Slice 28 of 41, Image size 512x512, CT, Abdomen
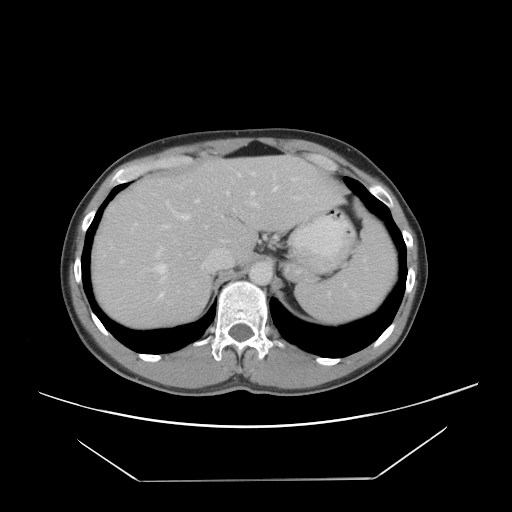 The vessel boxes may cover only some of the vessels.
Findings:
• hepatic vessel (principal 15 of 17): <box>273,187,277,190</box>, <box>249,201,258,206</box>, <box>252,172,254,174</box>, <box>232,179,233,181</box>, <box>154,264,166,282</box>, <box>161,225,168,228</box>, <box>251,191,254,194</box>, <box>294,197,300,199</box>, <box>238,173,240,176</box>, <box>291,177,297,180</box>, <box>166,201,188,219</box>, <box>158,292,163,298</box>, <box>226,191,228,194</box>, <box>202,263,206,267</box>, <box>196,199,199,202</box>